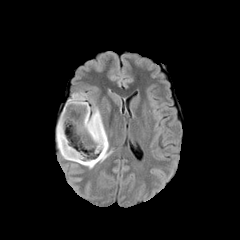
FLAIR MRI.
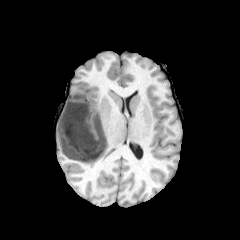
T1-weighted magnetic resonance.
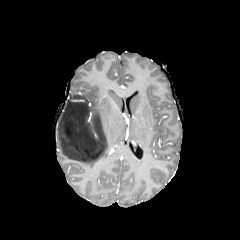
Post-contrast T1-weighted MR of the same slice.
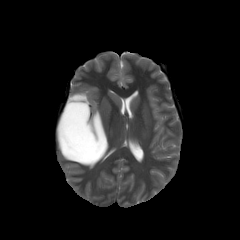
T2-weighted magnetic resonance.
Image size 240x240
Edema: rect(80, 91, 109, 152); rect(56, 118, 108, 167).
Non-enhancing tumor core: rect(58, 92, 109, 161).